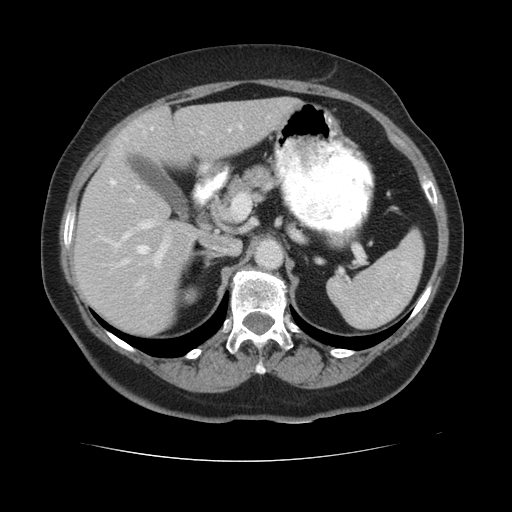
CT scan slice | 512x512 px

• pancreatic tumor: (left=219, top=205, right=232, bottom=222)
• pancreas: (left=214, top=167, right=270, bottom=219)